240x240. Slice index 119.
FLAIR MR.
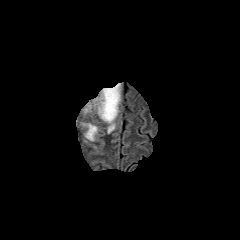
T1-weighted magnetic resonance.
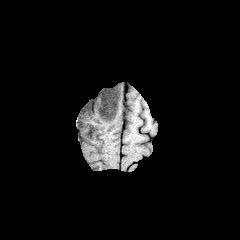
Post-contrast T1-weighted magnetic resonance.
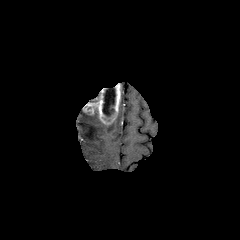
T2-weighted MRI.
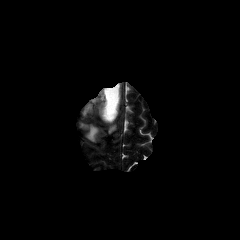
<segmentation>
  <edema>left=80, top=122, right=101, bottom=141; left=107, top=119, right=115, bottom=133</edema>
  <enhancing_tumor>left=82, top=83, right=120, bottom=124</enhancing_tumor>
  <non-enhancing_tumor_core>left=103, top=87, right=115, bottom=116</non-enhancing_tumor_core>
</segmentation>